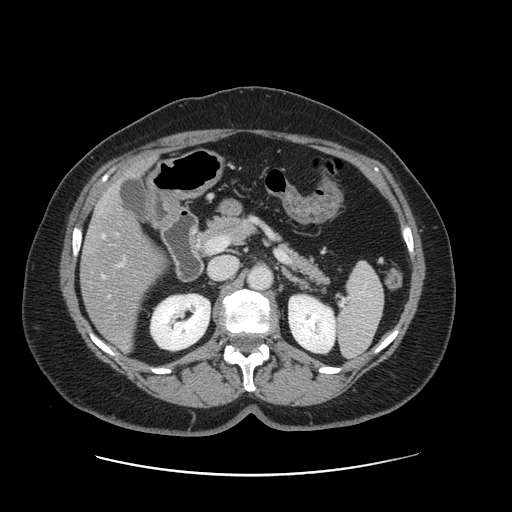
512x512, CT image

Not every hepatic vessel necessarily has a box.
hepatic_vessel:
  - x1=124, y1=257, x2=124, y2=260
  - x1=115, y1=233, x2=118, y2=235
  - x1=108, y1=295, x2=109, y2=297
  - x1=103, y1=276, x2=104, y2=277
  - x1=117, y1=263, x2=123, y2=266
  - x1=102, y1=234, x2=105, y2=237